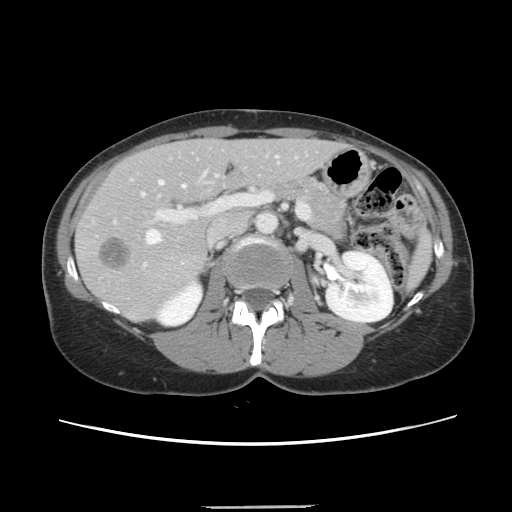
CT, Liver
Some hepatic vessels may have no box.
11 hepatic vessel regions are bounded by l=215, t=174, r=217, b=176; l=183, t=185, r=184, b=187; l=144, t=263, r=144, b=266; l=275, t=156, r=278, b=163; l=146, t=230, r=160, b=243; l=141, t=192, r=144, b=195; l=180, t=221, r=183, b=221; l=113, t=220, r=114, b=223; l=155, t=210, r=164, b=216; l=202, t=171, r=205, b=177; l=159, t=180, r=162, b=184. The liver tumor appears at l=99, t=237, r=129, b=268.